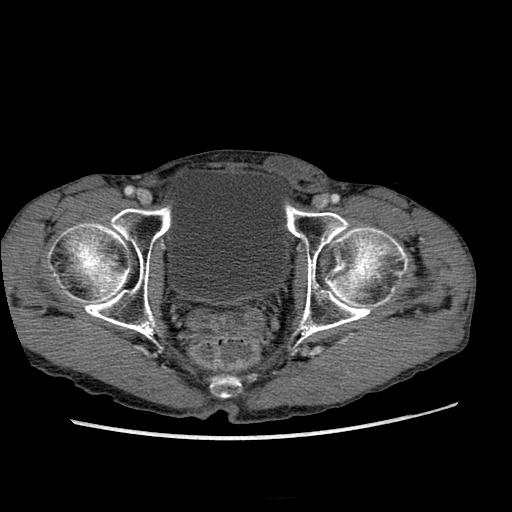

CT image
The urinary bladder lies within l=167, t=168, r=288, b=298.